Slice 86/155, Brain
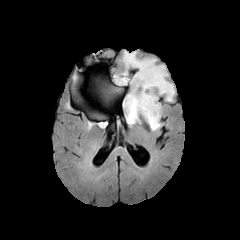
FLAIR magnetic resonance.
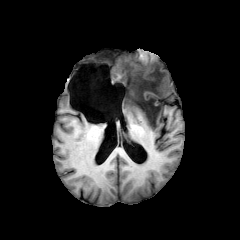
Same slice, T1-weighted MR image.
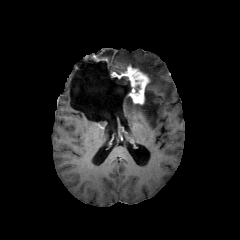
Post-contrast T1-weighted magnetic resonance.
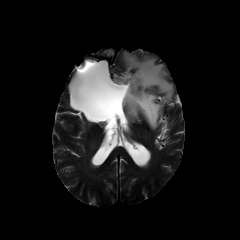
Same slice, T2-weighted MR.
<segmentation>
  <edema>left=122, top=52, right=174, bottom=130</edema>
  <enhancing_tumor>left=114, top=65, right=149, bottom=104</enhancing_tumor>
  <non-enhancing_tumor_core>left=136, top=76, right=157, bottom=117; left=116, top=76, right=133, bottom=103</non-enhancing_tumor_core>
</segmentation>